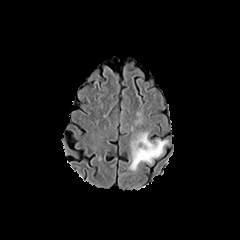
FLAIR magnetic resonance.
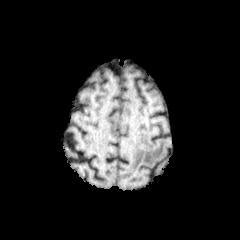
Same slice, T1-weighted MR.
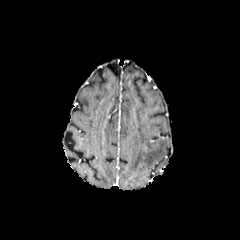
Post-contrast T1-weighted MRI.
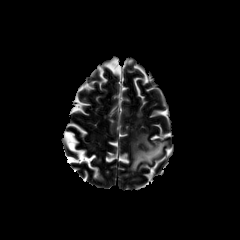
Same slice, T2-weighted MR.
240x240
Annotated regions:
- edema: [x1=128, y1=132, x2=168, y2=171]